Image width 240 mm, Brain
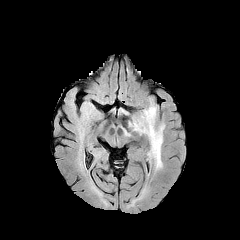
FLAIR MR image.
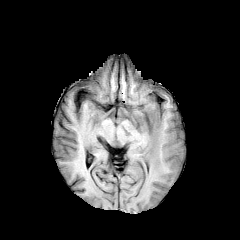
T1-weighted MR.
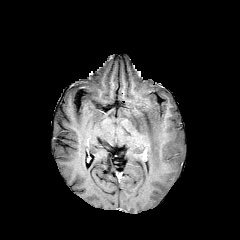
Post-contrast T1-weighted MR.
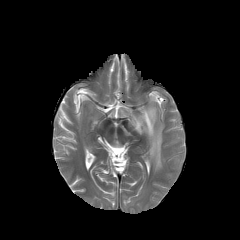
T2-weighted MR.
The edema is located at bbox=[128, 98, 165, 171].